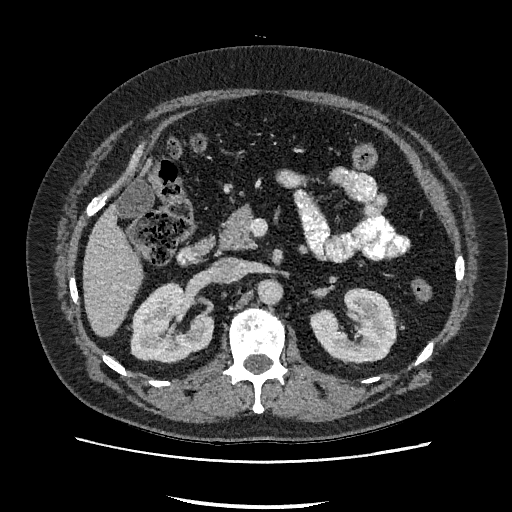

CT slice; Image size 512x512
kidney:
  - bbox(311, 289, 395, 361)
  - bbox(132, 284, 212, 361)
liver:
  - bbox(83, 205, 142, 335)
  - bbox(142, 160, 150, 173)